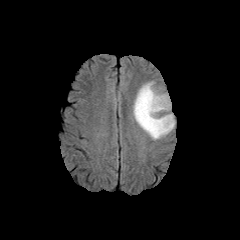
FLAIR MRI.
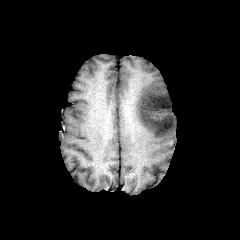
T1-weighted magnetic resonance.
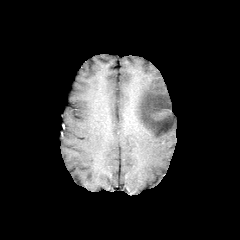
Post-contrast T1-weighted MR of the same slice.
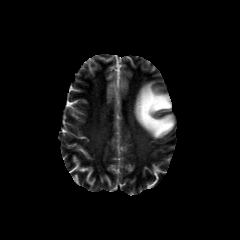
T2-weighted MR image of the same slice.
<segmentation>
  <edema>(left=133, top=81, right=175, bottom=140)</edema>
</segmentation>